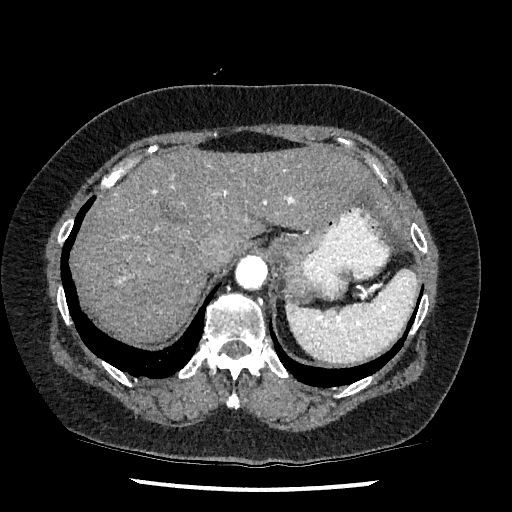
Image size 512x512; CT slice
The liver is bounded by 74:147:396:343. The liver lesion lies within 353:189:382:218.